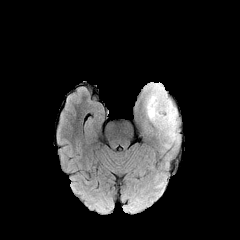
FLAIR MR image.
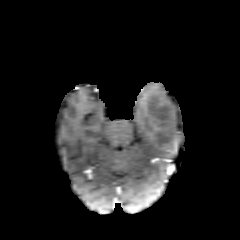
T1-weighted MR.
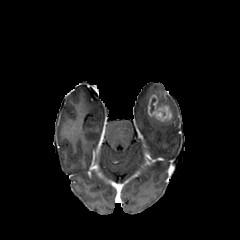
Post-contrast T1-weighted magnetic resonance of the same slice.
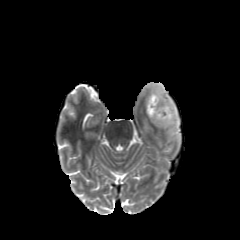
T2-weighted MRI of the same slice.
Head; 240x240 px
enhancing_tumor:
  - box(148, 94, 172, 121)
edema:
  - box(145, 83, 180, 144)